MRI; Slice 96 of 120; Heart 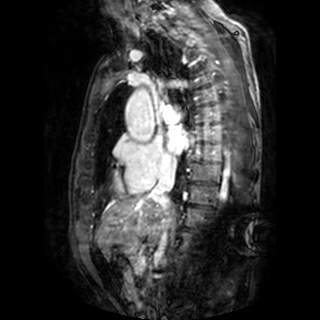
- left atrium: <bbox>167, 129, 190, 154</bbox>